240x240; Image width 240 mm
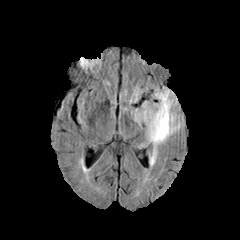
FLAIR MR image.
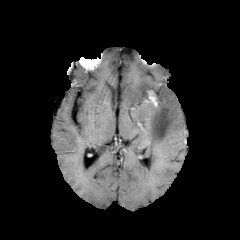
T1-weighted magnetic resonance.
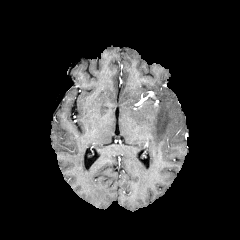
Post-contrast T1-weighted MRI.
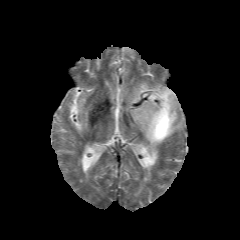
Same slice, T2-weighted MRI.
edema:
  - 137:85:148:93
  - 133:86:183:145